FLAIR MR.
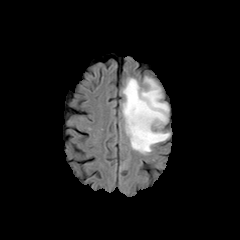
T1-weighted MRI.
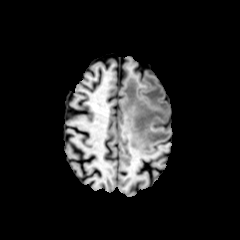
Post-contrast T1-weighted MR.
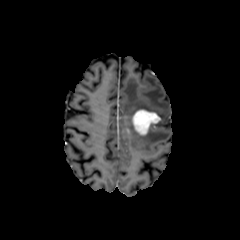
T2-weighted MR image.
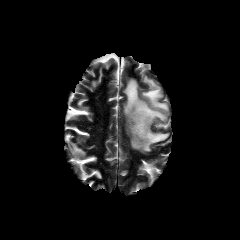
Head, 240x240
Findings:
- edema: region(122, 76, 169, 153)
- enhancing tumor: region(131, 109, 161, 135)